FLAIR magnetic resonance.
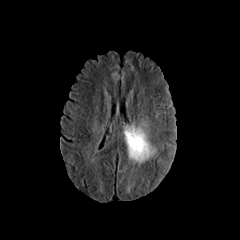
T1-weighted MR.
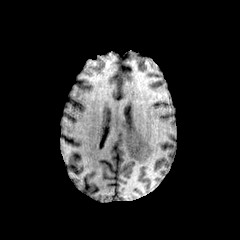
Post-contrast T1-weighted MRI.
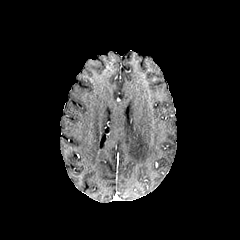
T2-weighted MRI.
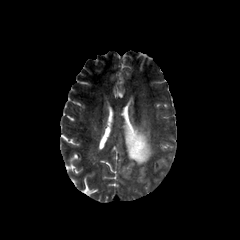
Brain
Edema — [124,121,156,170].